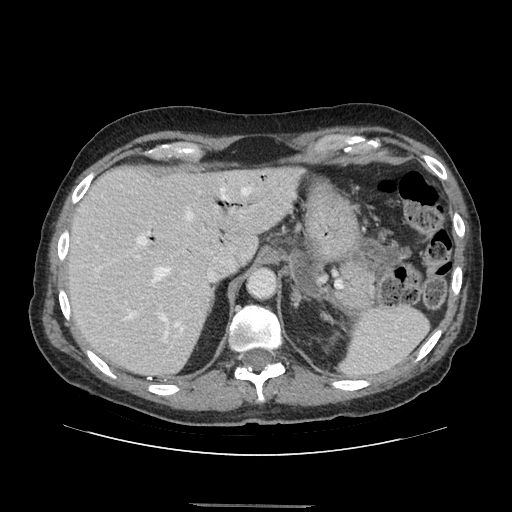
CT slice. The pancreas appears at l=342, t=262, r=374, b=308.